FLAIR magnetic resonance.
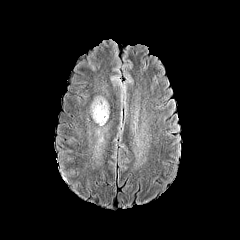
T1-weighted MR.
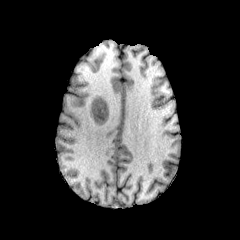
Post-contrast T1-weighted MR image.
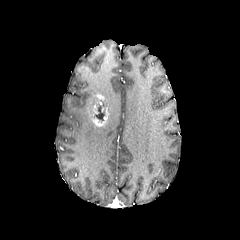
T2-weighted MR image.
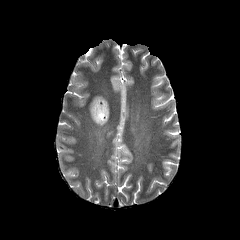
240x240.
The non-enhancing tumor core is at (91, 97, 108, 123). The enhancing tumor is bounded by (89, 102, 109, 126).